Image size 240x240
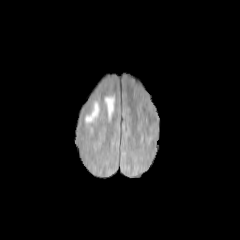
FLAIR MR image.
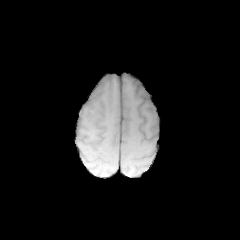
T1-weighted MRI of the same slice.
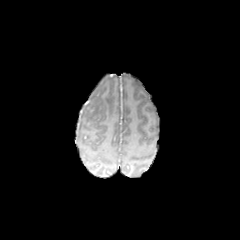
Same slice, post-contrast T1-weighted MRI.
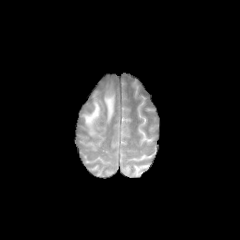
T2-weighted magnetic resonance.
2 edema regions appear at [104, 94, 114, 122], [84, 100, 99, 130].